Slice 545/565; CT image
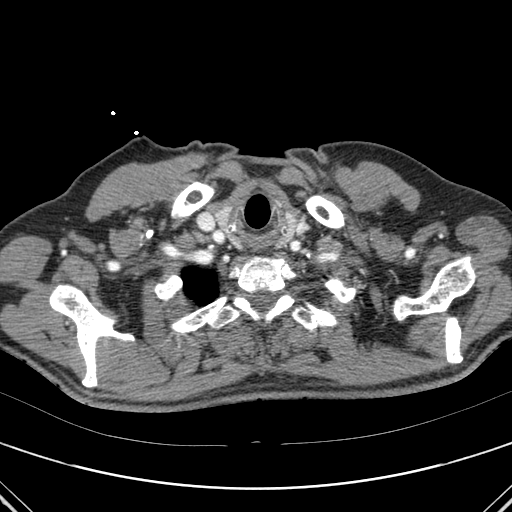 The lung appears at 182 267 218 305. 11 bone regions are bounded by 154 275 182 300, 49 285 134 387, 305 195 344 228, 444 317 462 363, 393 256 475 319, 171 294 294 333, 405 249 414 257, 230 257 295 292, 171 182 214 217, 292 303 337 329, 325 279 355 302.